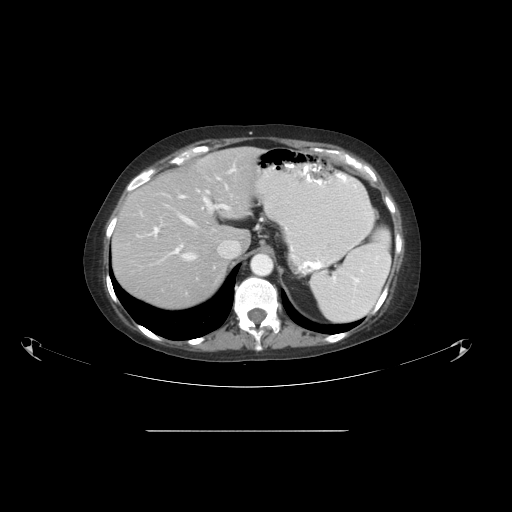 Computed tomography | 512x512 | Abdomen

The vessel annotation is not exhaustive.
<segmentation partial="true">
  <hepatic_vessel shown="15" total="16">[180, 215, 194, 225], [225, 185, 227, 188], [168, 244, 183, 254], [158, 257, 165, 262], [144, 227, 158, 236], [179, 195, 185, 198], [182, 253, 195, 260], [217, 177, 220, 179], [214, 204, 230, 209], [205, 200, 210, 207], [207, 191, 209, 192], [228, 164, 236, 173], [165, 205, 168, 206], [197, 189, 199, 191], [136, 234, 141, 237]</hepatic_vessel>
</segmentation>